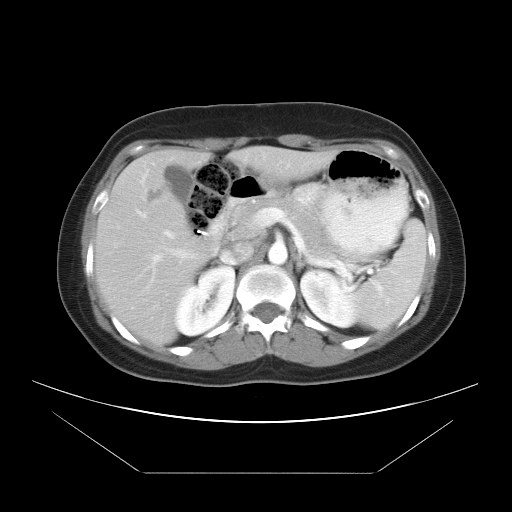
Liver. CT. Image size 512x512.

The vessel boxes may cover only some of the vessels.
4 hepatic vessel regions appear at 136, 210, 146, 217; 151, 248, 196, 269; 256, 208, 271, 224; 163, 230, 174, 238. The liver tumor is bounded by 144, 185, 166, 204.